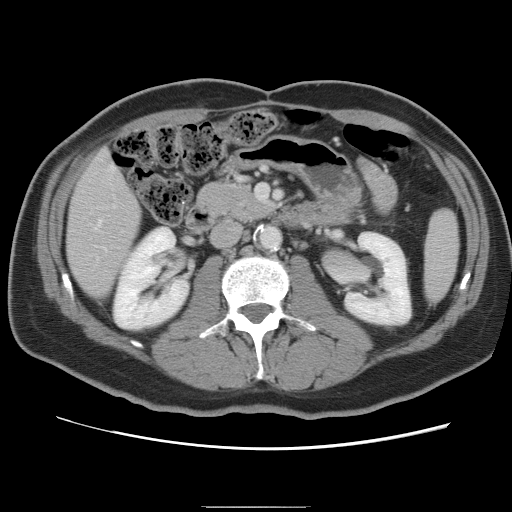

CT image.
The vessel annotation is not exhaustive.
3 hepatic vessel regions are located at (94,219,100,229), (96,256,98,258), (113,204,115,206).